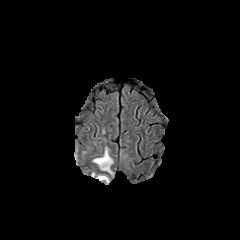
FLAIR MR.
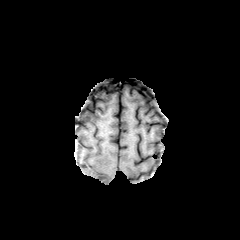
T1-weighted MR image.
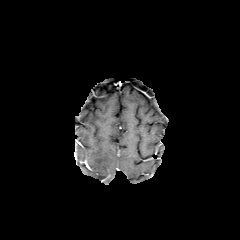
Post-contrast T1-weighted MR of the same slice.
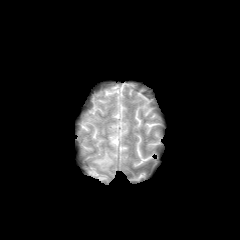
T2-weighted MRI.
edema: bbox(92, 149, 112, 182)